240x240 px. Brain.
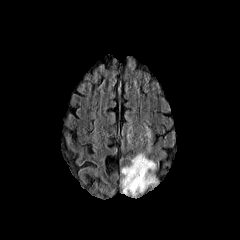
FLAIR magnetic resonance.
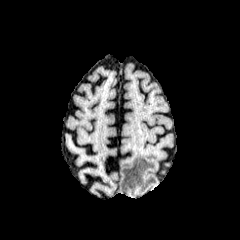
T1-weighted MR.
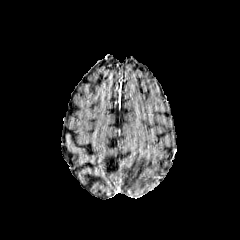
Post-contrast T1-weighted MR image of the same slice.
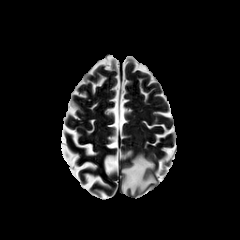
T2-weighted MR image.
Edema: 119,152,158,197.